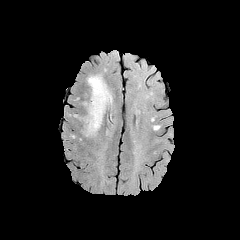
FLAIR magnetic resonance.
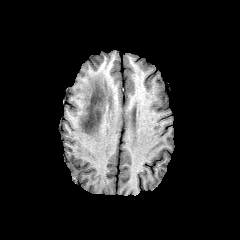
T1-weighted MR.
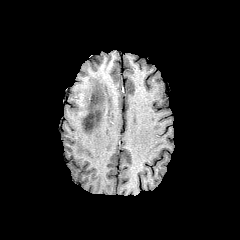
Post-contrast T1-weighted magnetic resonance.
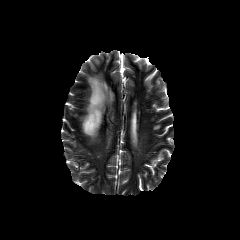
Same slice, T2-weighted MR.
Brain. 240x240 px.
Findings:
- edema: <bbox>86, 73, 113, 137</bbox>, <bbox>82, 98, 89, 120</bbox>
- non-enhancing tumor core: <bbox>83, 92, 100, 131</bbox>